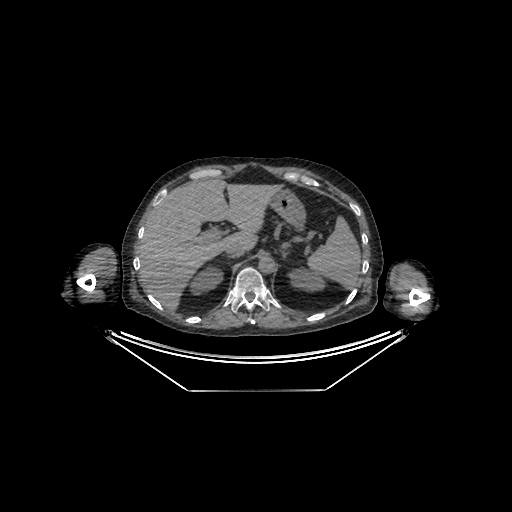 Computed tomography

Kidney at <box>189,266,223,294</box>, <box>288,267,325,291</box>.
Liver at <box>136,176,282,310</box>.